Slice 94/155
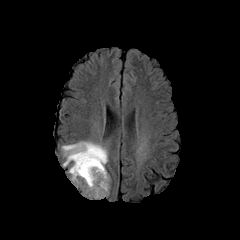
FLAIR MR image.
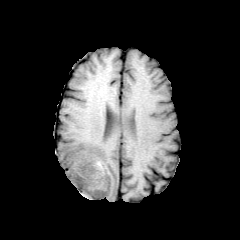
T1-weighted magnetic resonance of the same slice.
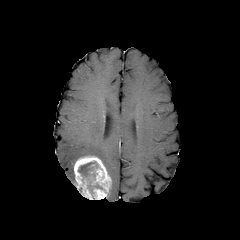
Post-contrast T1-weighted magnetic resonance of the same slice.
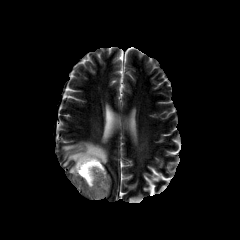
T2-weighted MR.
{
  "non-enhancing_tumor_core": [
    "l=78, t=161, r=98, b=175"
  ],
  "enhancing_tumor": [
    "l=73, t=156, r=110, b=199"
  ],
  "edema": [
    "l=61, t=141, r=108, b=181"
  ]
}